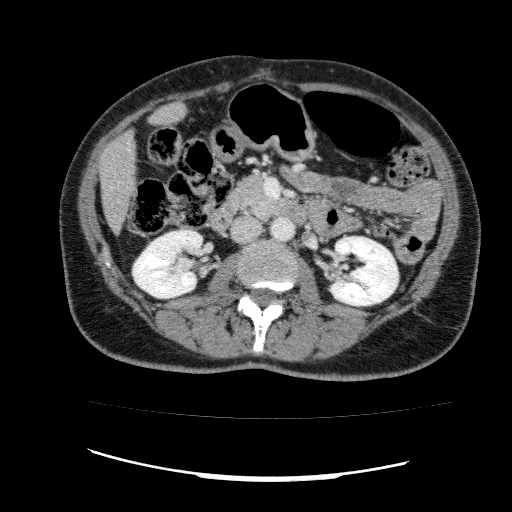 CT image.

Segmented structures:
- kidney: bbox=[133, 230, 202, 298]; bbox=[330, 237, 398, 305]
- liver: bbox=[151, 103, 188, 124]; bbox=[99, 131, 135, 234]